Field of view 240x240 mm. Brain.
FLAIR MRI.
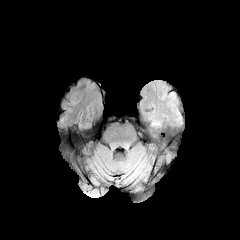
T1-weighted MR image.
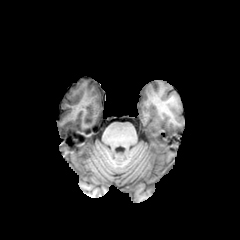
Post-contrast T1-weighted MRI.
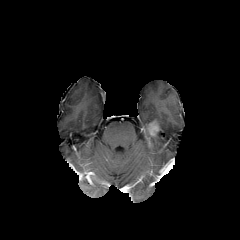
T2-weighted MR.
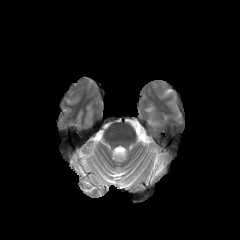
The enhancing tumor is bounded by x1=147, y1=121, x2=159, y2=135.